Slice index 440 | Liver | CT slice
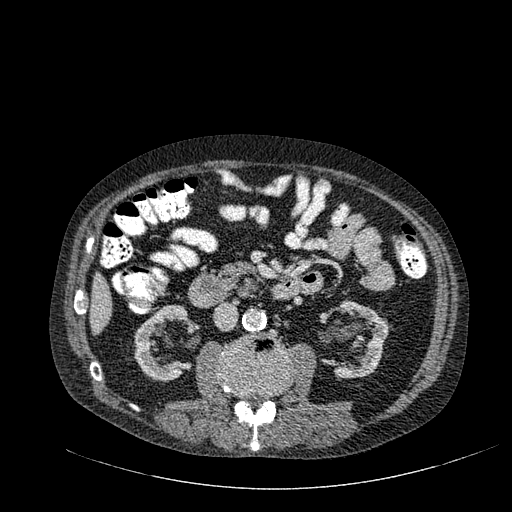

The liver lies within [x1=91, y1=274, x2=111, y2=333]. 3 kidney regions appear at [x1=319, y1=301, x2=388, y2=377], [x1=187, y1=338, x2=197, y2=348], [x1=134, y1=304, x2=199, y2=381].